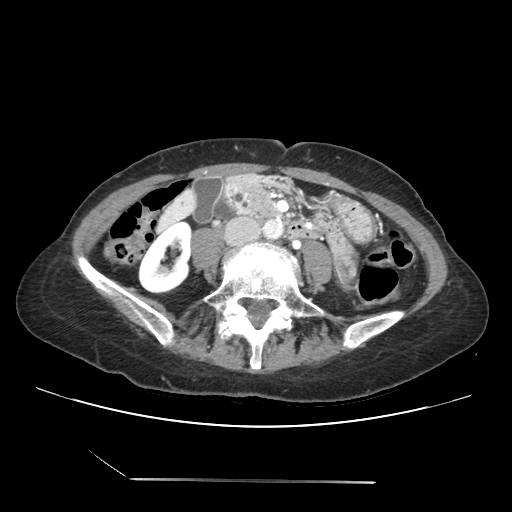

CT

<segmentation>
  <pancreas><box>214,174,298,222</box></pancreas>
</segmentation>